Image size 240x240 | Brain
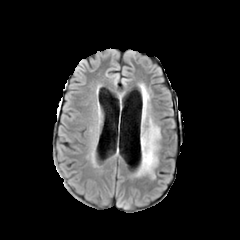
FLAIR MR image.
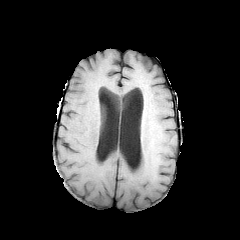
T1-weighted MR image of the same slice.
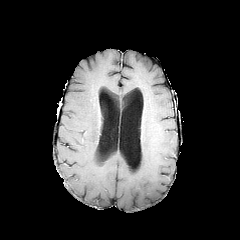
Post-contrast T1-weighted MR image.
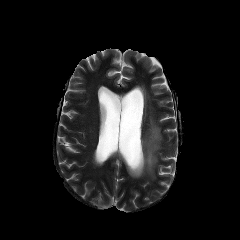
T2-weighted MRI.
Edema at [134,116,160,178], [139,84,150,135].